Heart; Image size 320x320; MRI

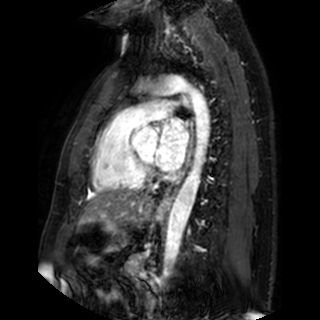

Segmented structures:
- left atrium: (155, 119, 188, 171)